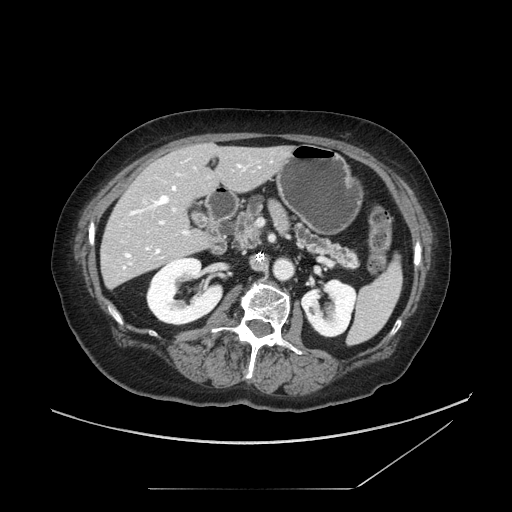
Abdomen | CT
2 pancreas regions are bounded by box(221, 197, 262, 248); box(293, 224, 359, 268). The pancreatic tumor is located at box(241, 225, 258, 243).